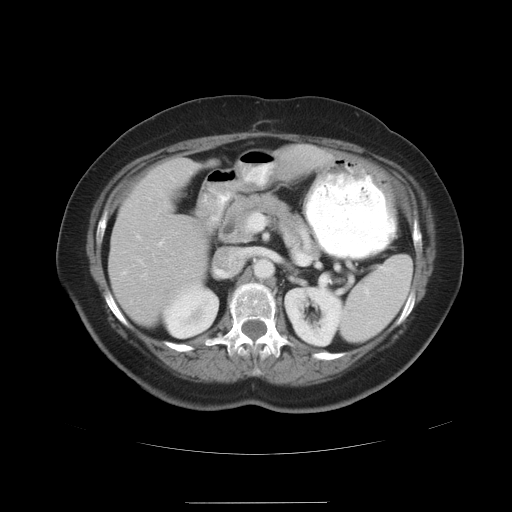 CT scan slice.

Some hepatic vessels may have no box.
7 hepatic vessel regions are bounded by l=137, t=235, r=139, b=238; l=121, t=270, r=126, b=274; l=249, t=215, r=253, b=220; l=158, t=241, r=163, b=245; l=236, t=249, r=275, b=258; l=261, t=216, r=264, b=223; l=246, t=220, r=256, b=230.